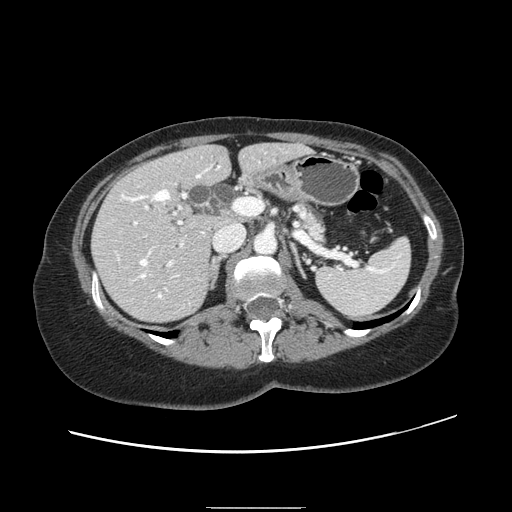 CT image
pancreas:
  - 305:214:325:248